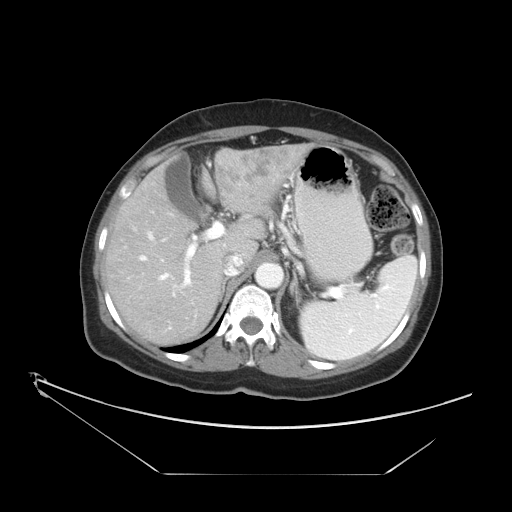
CT image.
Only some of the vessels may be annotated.
Annotated regions:
* hepatic vessel: x1=184 y1=269 x2=190 y2=285, x1=187 y1=244 x2=195 y2=257, x1=160 y1=273 x2=167 y2=279, x1=193 y1=236 x2=195 y2=238, x1=173 y1=293 x2=174 y2=294, x1=148 y1=233 x2=152 y2=239, x1=140 y1=256 x2=145 y2=260, x1=169 y1=325 x2=171 y2=328, x1=207 y1=223 x2=222 y2=237, x1=162 y1=239 x2=164 y2=240
* liver tumor: x1=219 y1=149 x2=285 y2=197